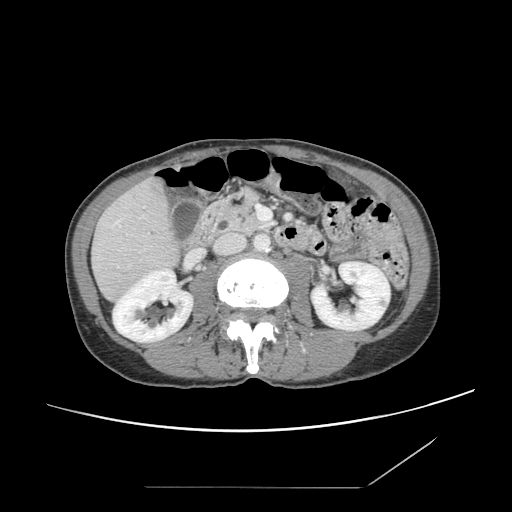

CT scan slice.
Pancreas = <bbox>212, 187, 273, 237</bbox>.